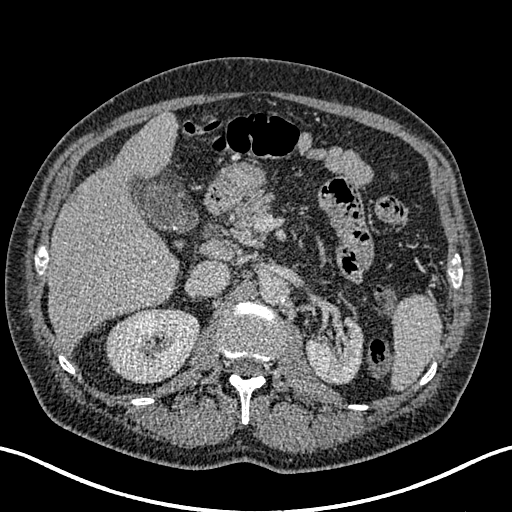

CT, Image size 512x512
{
  "kidney": [
    "307 319 362 382",
    "107 310 198 382"
  ],
  "liver": [
    "48 114 177 350"
  ]
}